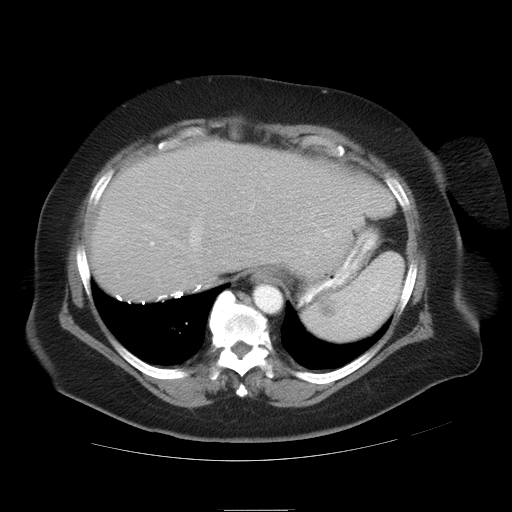
CT | Liver
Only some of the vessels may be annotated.
3 hepatic vessel regions are bounded by x1=189, y1=219, x2=201, y2=250; x1=150, y1=241, x2=154, y2=245; x1=196, y1=255, x2=201, y2=255.